CT slice, 512x512 px, Slice 42/85
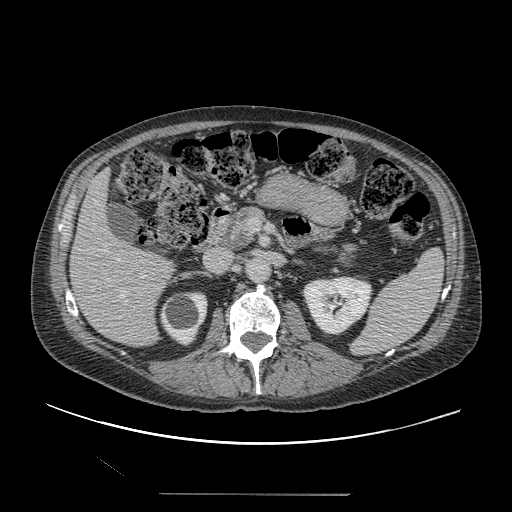

pancreas: [321,245,355,251], [212,206,265,250]